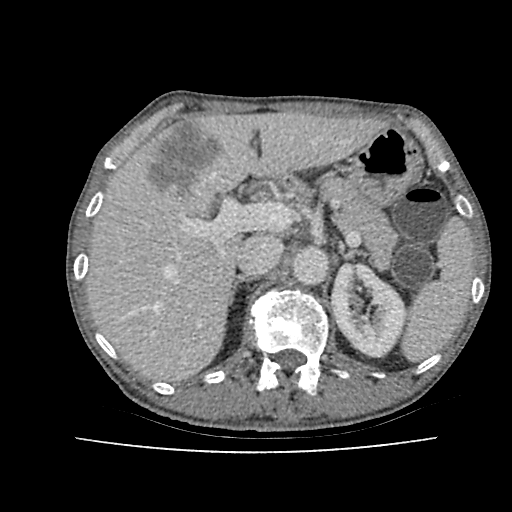
Liver. CT. The kidney is at 332,265,404,355. The hepatic lesion lies within 147,124,224,201. The liver is bounded by 89,114,381,379.